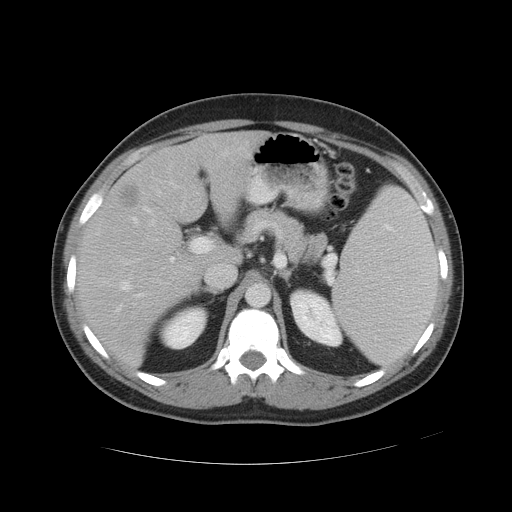 Computed tomography; Abdomen; 512x512
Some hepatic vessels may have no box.
Findings:
* liver tumor: region(123, 187, 138, 207)
* hepatic vessel: region(151, 219, 155, 225); region(115, 304, 122, 311); region(122, 282, 129, 289); region(143, 206, 153, 214); region(170, 257, 173, 261); region(132, 217, 137, 226)